512x512 px, CT scan slice, Liver
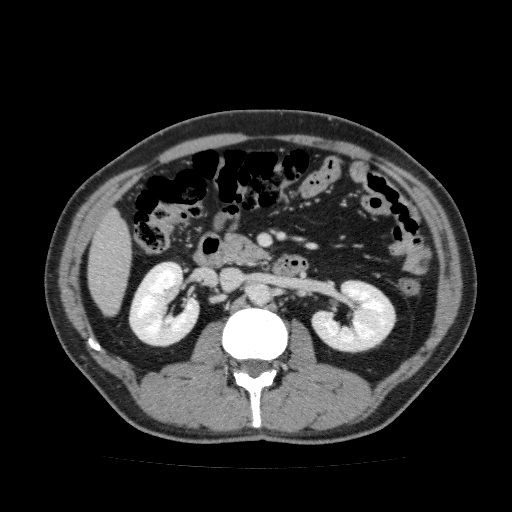

liver:
  - <box>87,207,133,317</box>
kidney:
  - <box>312,281,394,351</box>
  - <box>130,262,198,345</box>